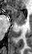
Image size 32x54 | Hippocampus | MR

The posterior hippocampus is located at 17 24 22 27. The anterior hippocampus is bounded by 8 6 26 24.